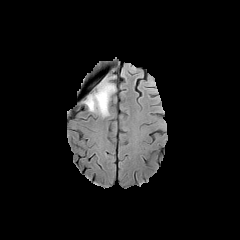
FLAIR MR image.
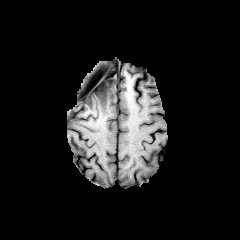
T1-weighted MR of the same slice.
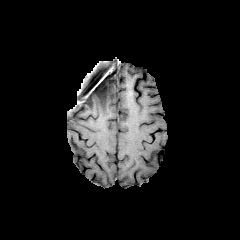
Post-contrast T1-weighted MR image of the same slice.
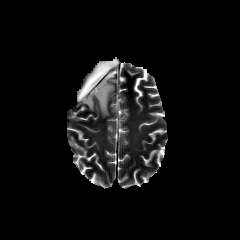
Same slice, T2-weighted MR.
Brain
Findings:
• edema: 85, 84, 115, 117
• non-enhancing tumor core: 82, 77, 111, 101